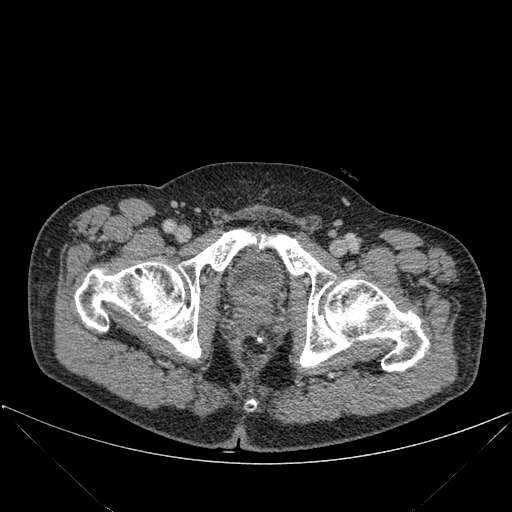
512x512 px, CT
bone: [246, 400, 256, 409], [259, 235, 428, 371], [75, 230, 256, 358]